FLAIR MR image.
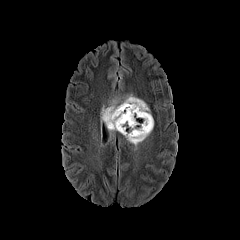
T1-weighted MR image.
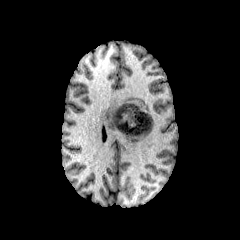
Post-contrast T1-weighted MR.
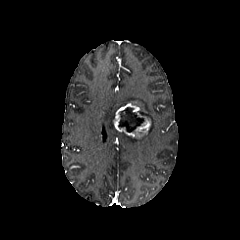
T2-weighted MR.
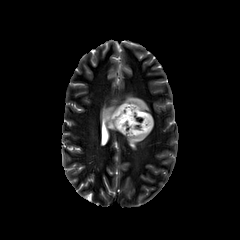
Brain
Enhancing tumor: bounding box x1=113 y1=103 x2=151 y2=138.
Edema: bounding box x1=117 y1=94 x2=153 y2=145, x1=101 y1=99 x2=116 y2=132.
Non-enhancing tumor core: bounding box x1=118 y1=107 x2=148 y2=132.